FLAIR magnetic resonance.
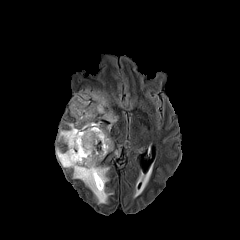
T1-weighted MR.
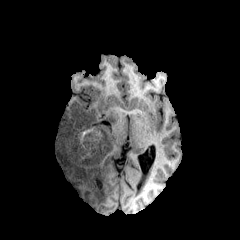
Post-contrast T1-weighted magnetic resonance.
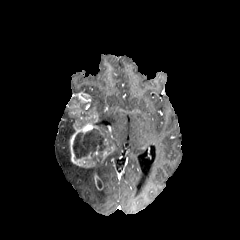
T2-weighted magnetic resonance.
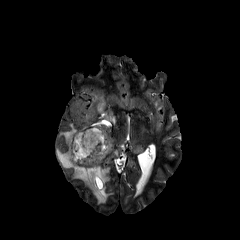
Head
{"enhancing_tumor": ["<box>67,95,116,168</box>"], "edema": ["<box>90,90,117,127</box>", "<box>55,121,112,204</box>", "<box>77,89,89,97</box>"], "non-enhancing_tumor_core": ["<box>95,120,110,130</box>", "<box>73,129,106,158</box>"]}